Brain.
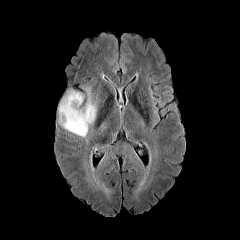
FLAIR MR image.
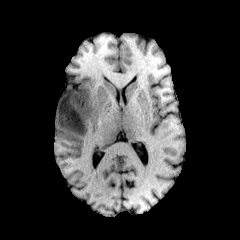
Same slice, T1-weighted MR image.
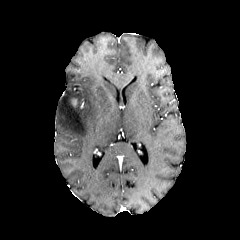
Same slice, post-contrast T1-weighted MRI.
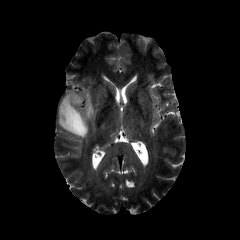
T2-weighted MR of the same slice.
enhancing tumor: (left=70, top=97, right=82, bottom=108) | edema: (left=57, top=87, right=95, bottom=140)